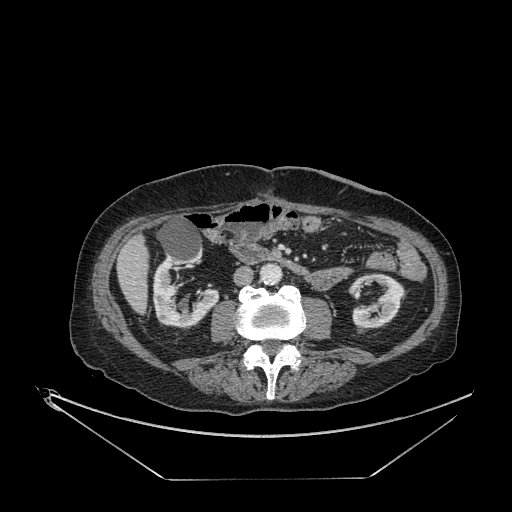

Computed tomography; Abdomen

{"liver": ["117:234:148:314"], "kidney": ["349:274:404:327", "153:255:218:326", "193:251:201:261"]}